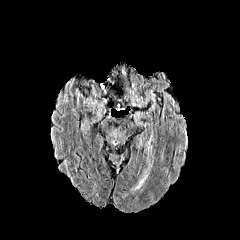
FLAIR MR image.
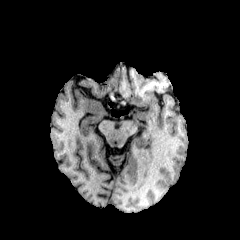
T1-weighted MR.
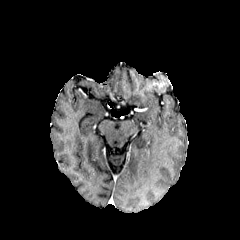
Same slice, post-contrast T1-weighted MRI.
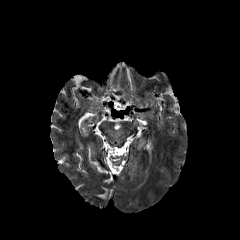
T2-weighted MRI.
<segmentation>
  <edema>region(134, 173, 148, 190)</edema>
</segmentation>